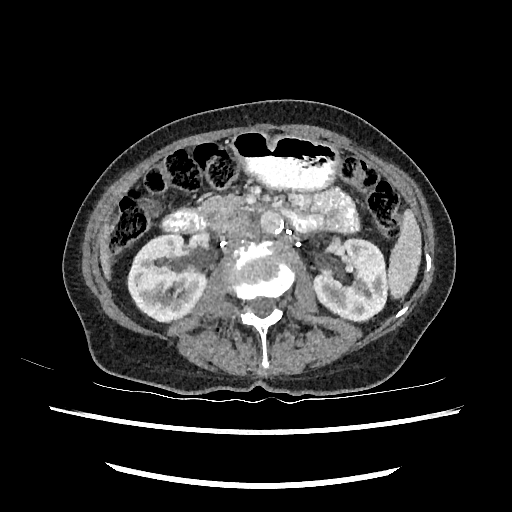

CT slice

<segmentation>
  <liver>(left=101, top=230, right=109, bottom=273)</liver>
  <kidney>(left=128, top=235, right=205, bottom=321), (left=314, top=240, right=386, bottom=320)</kidney>
</segmentation>